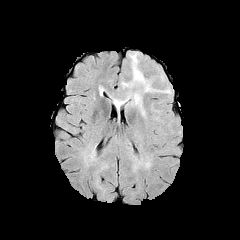
FLAIR MR image.
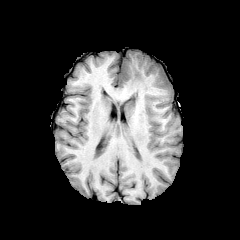
Same slice, T1-weighted MR.
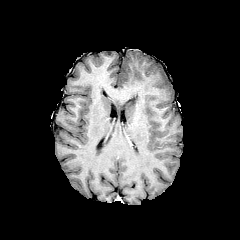
Post-contrast T1-weighted magnetic resonance of the same slice.
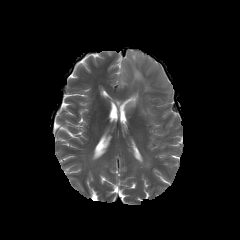
T2-weighted MR image of the same slice.
240x240
Edema: bounding box 109 51 153 115.